FLAIR MR.
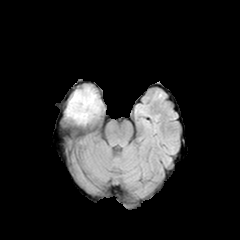
T1-weighted MR.
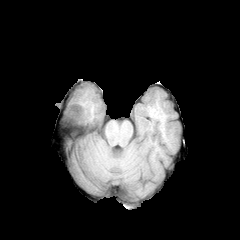
Post-contrast T1-weighted MR image.
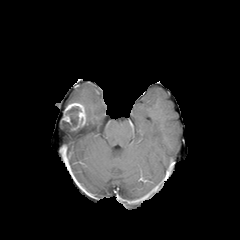
T2-weighted magnetic resonance.
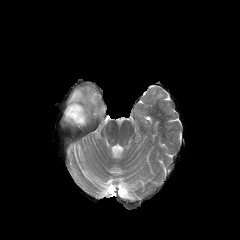
Image size 240x240, Head
* enhancing tumor: [59, 103, 86, 131]
* edema: [68, 86, 102, 124]
* non-enhancing tumor core: [66, 107, 79, 126]